FLAIR MR.
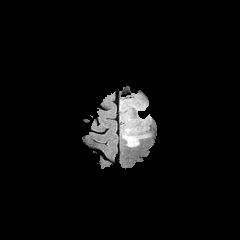
T1-weighted magnetic resonance.
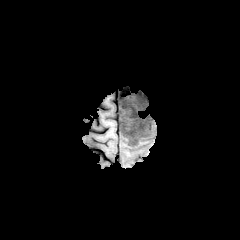
Post-contrast T1-weighted MRI.
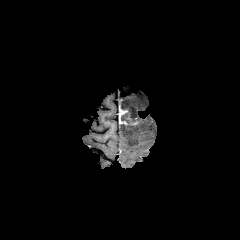
T2-weighted MR.
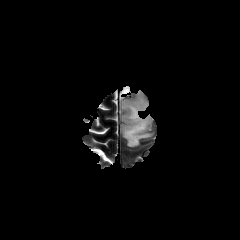
Image size 240x240 | Brain
{"enhancing_tumor": ["[132,129,147,140]", "[120,108,143,129]"], "non-enhancing_tumor_core": ["[121,121,149,147]"], "edema": ["[120,94,147,115]"]}